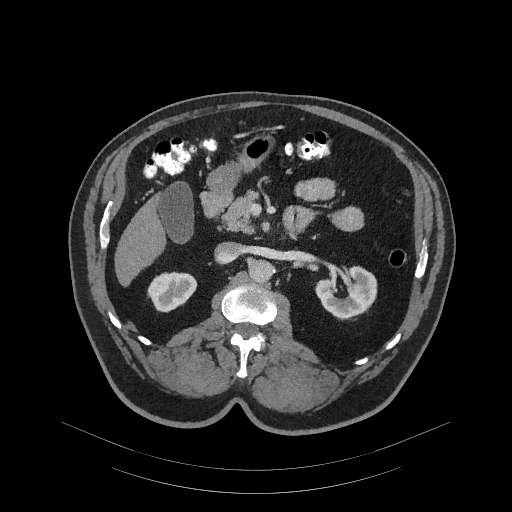

CT image. Abdomen. Segmented structures:
* pancreas: x1=224 y1=191 x2=257 y2=233